CT scan slice; Slice 34 of 48

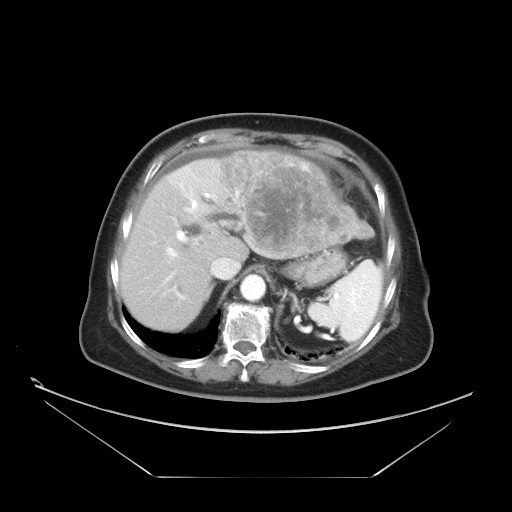
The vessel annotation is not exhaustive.
Liver tumor: bounding box (218, 150, 373, 258).
Hepatic vessel: bounding box (167, 249, 175, 255), (177, 231, 185, 240), (212, 259, 222, 275), (173, 287, 175, 291), (187, 200, 197, 211).